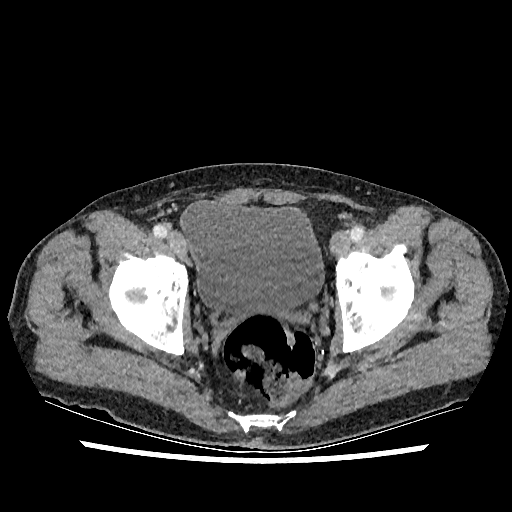 512x512. Pelvis. CT slice.
urinary_bladder:
  - x1=182 y1=200 x2=324 y2=332